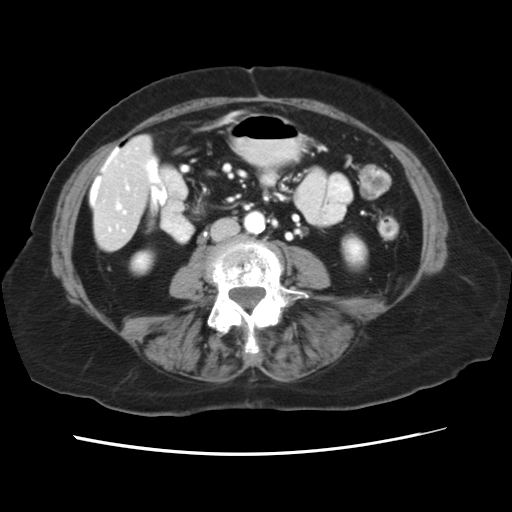
CT image; 512x512

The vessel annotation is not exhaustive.
Segmented structures:
- hepatic vessel: (x1=109, y1=229, x2=110, y2=230), (x1=125, y1=151, x2=127, y2=154), (x1=116, y1=202, x2=125, y2=213), (x1=126, y1=187, x2=129, y2=189), (x1=117, y1=225, x2=118, y2=227)